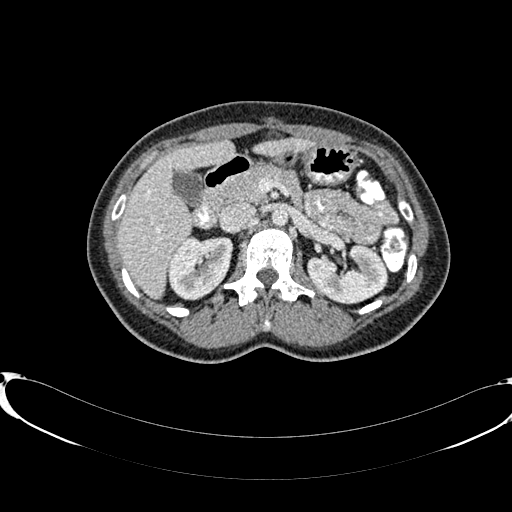 CT | Image size 512x512
kidney:
  - (x1=309, y1=244, x2=386, y2=302)
  - (x1=170, y1=239, x2=231, y2=298)
liver:
  - (x1=118, y1=141, x2=233, y2=298)
  - (x1=255, y1=139, x2=312, y2=154)